Abdomen; CT slice
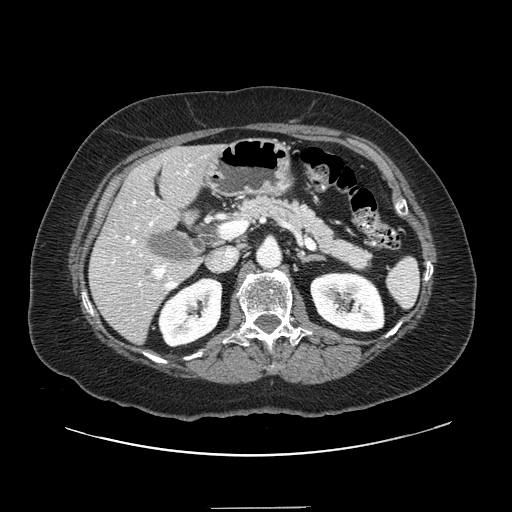 pancreas: 230,195,372,271